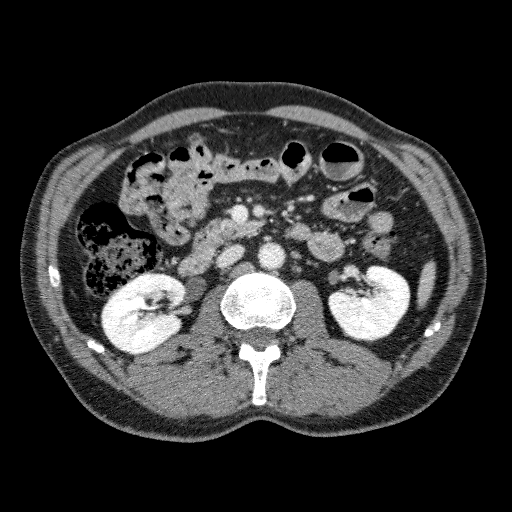
Image size 512x512; Computed tomography
Kidney — (left=102, top=274, right=184, bottom=353), (left=329, top=267, right=408, bottom=339).